CT slice, Image size 512x512, Pelvis

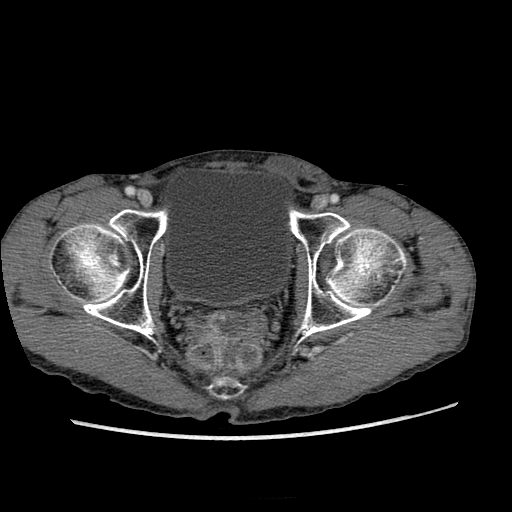
urinary_bladder:
  - 160 168 296 298